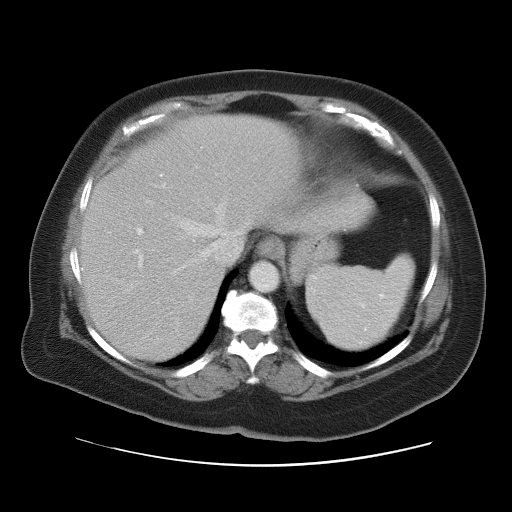
CT image

The spleen is located at 308 257 413 352.